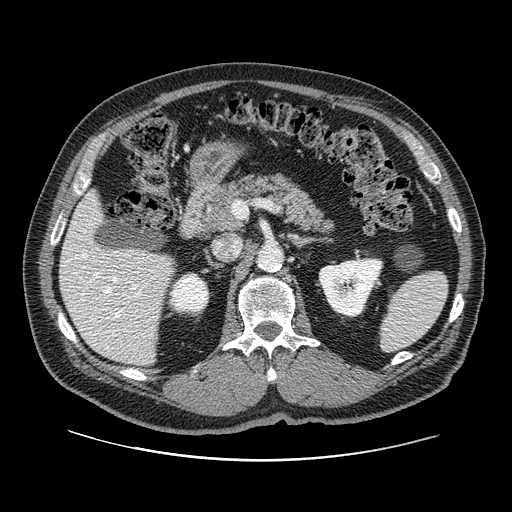 512x512. CT scan slice.
Pancreas: (left=194, top=173, right=339, bottom=235).